Brain.
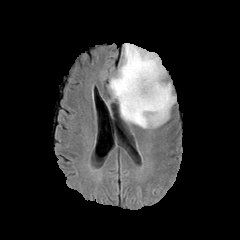
FLAIR MR.
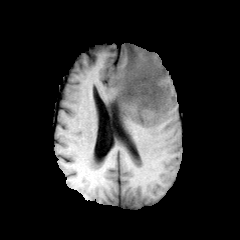
T1-weighted magnetic resonance.
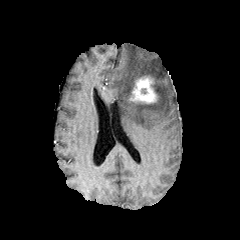
Same slice, post-contrast T1-weighted MRI.
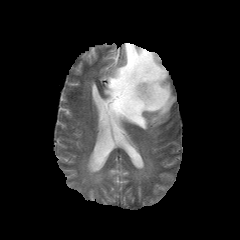
T2-weighted magnetic resonance.
• enhancing tumor: {"x1": 127, "y1": 75, "x2": 157, "y2": 104}
• edema: {"x1": 105, "y1": 43, "x2": 176, "y2": 128}